Slice index 75. 240x240.
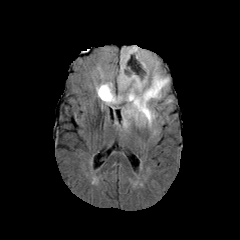
FLAIR MRI.
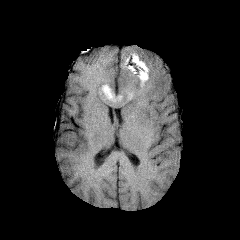
Same slice, T1-weighted MR image.
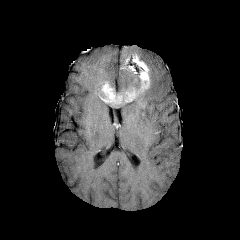
Post-contrast T1-weighted MR image.
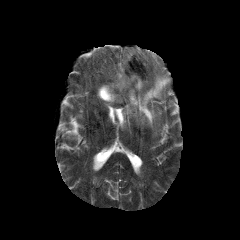
T2-weighted MR of the same slice.
2 enhancing tumor regions are bounded by box=[124, 64, 149, 102]; box=[99, 84, 120, 103]. 4 non-enhancing tumor core regions are located at box=[134, 77, 141, 92]; box=[110, 87, 132, 105]; box=[132, 95, 145, 108]; box=[133, 58, 146, 76]. 2 edema regions are bounded by box=[123, 66, 171, 128]; box=[112, 50, 141, 90].